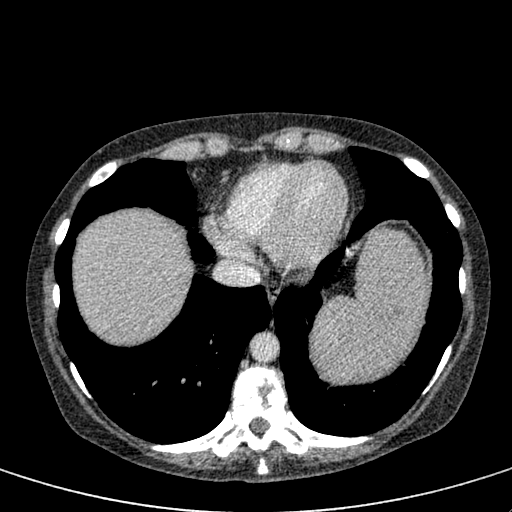

Abdomen. CT slice.
liver:
  - 74 213 189 342